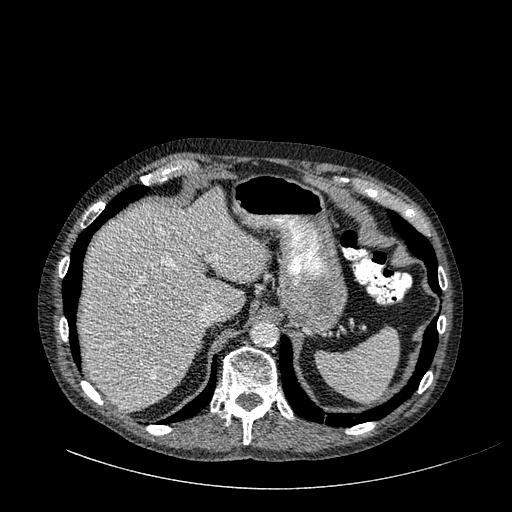
CT scan slice
liver: [79,191,265,410]